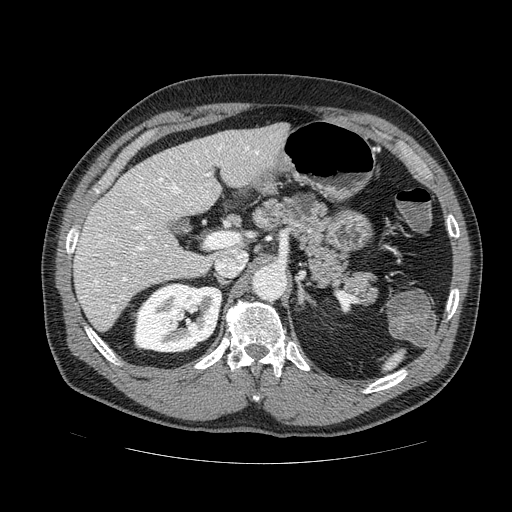

CT scan slice | Image size 512x512

The pancreatic tumor lies within [x1=296, y1=194, x2=317, y2=217]. The pancreas is bounded by [x1=249, y1=191, x2=379, y2=305].